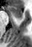

MRI
{"anterior_hippocampus": ["(left=7, top=6, right=23, bottom=17)"]}